Brain | 240x240 px | Field of view 240 mm wide, 1.00 mm slice spacing
FLAIR MR image.
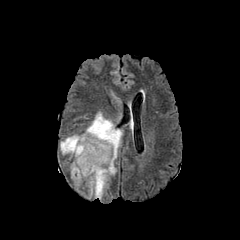
T1-weighted magnetic resonance.
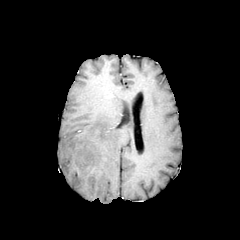
Post-contrast T1-weighted magnetic resonance.
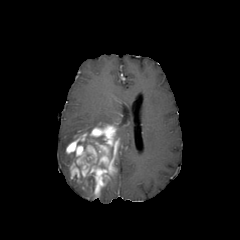
T2-weighted MRI.
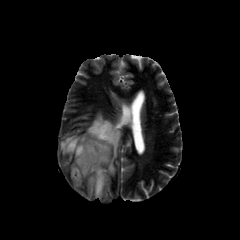
- enhancing tumor: left=66, top=124, right=119, bottom=198
- non-enhancing tumor core: left=70, top=151, right=80, bottom=170; left=77, top=132, right=105, bottom=151
- edema: left=116, top=128, right=123, bottom=144; left=87, top=176, right=94, bottom=199; left=60, top=134, right=81, bottom=155; left=128, top=117, right=133, bottom=139; left=73, top=178, right=81, bottom=187; left=99, top=183, right=108, bottom=202; left=85, top=111, right=113, bottom=132